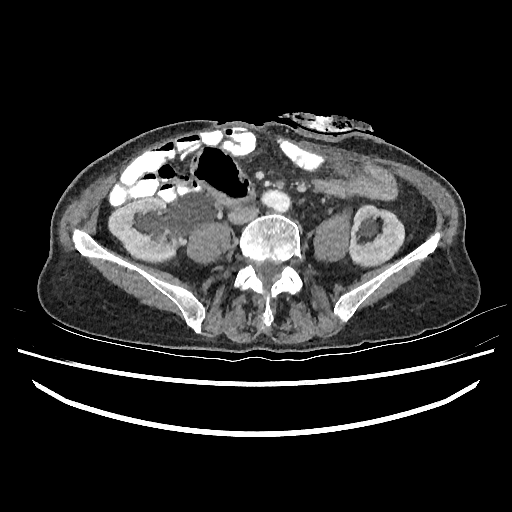
CT
2 kidney regions are located at x1=109 y1=197 x2=174 y2=260, x1=349 y1=206 x2=404 y2=265.